Liver; Computed tomography

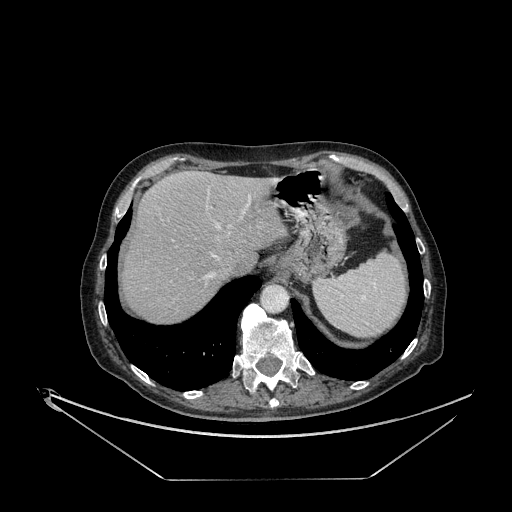
* liver: 124, 170, 280, 322